Slice 12 of 37 | MR 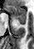 Anterior hippocampus: (left=8, top=5, right=26, bottom=20).
Posterior hippocampus: (left=19, top=20, right=25, bottom=24).